FLAIR magnetic resonance.
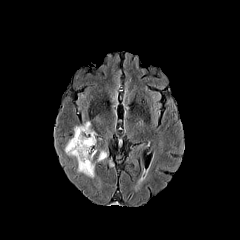
T1-weighted MR.
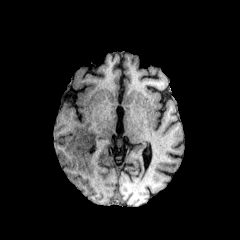
Post-contrast T1-weighted MR image.
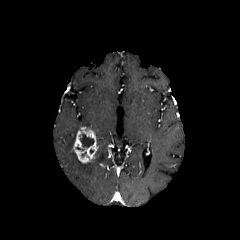
T2-weighted MR.
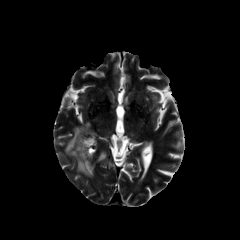
240x240 px | Head
The non-enhancing tumor core lies within bbox=[79, 133, 94, 147]. The enhancing tumor is located at bbox=[72, 126, 98, 163]. The edema lies within bbox=[65, 127, 112, 178].